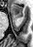 MRI slice.
Segmented structures:
* anterior hippocampus: [11,5,23,17]